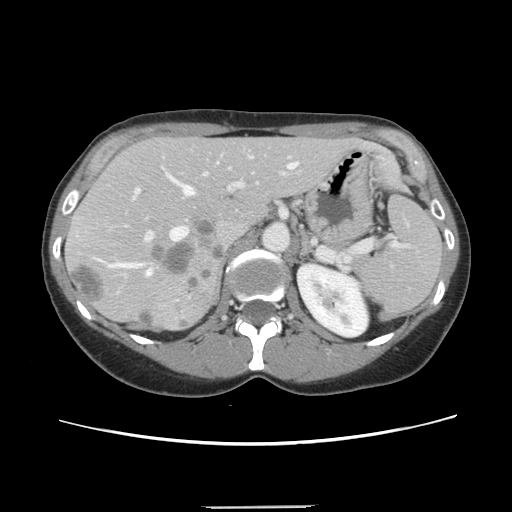 Computed tomography

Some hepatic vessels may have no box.
- hepatic vessel: (x1=168, y1=175, x2=193, y2=195), (x1=287, y1=162, x2=296, y2=170), (x1=170, y1=226, x2=186, y2=240), (x1=227, y1=182, x2=242, y2=189), (x1=96, y1=259, x2=140, y2=267), (x1=132, y1=188, x2=139, y2=198), (x1=216, y1=161, x2=217, y2=163), (x1=203, y1=172, x2=206, y2=174), (x1=144, y1=232, x2=151, y2=240), (x1=162, y1=166, x2=163, y2=168), (x1=145, y1=268, x2=150, y2=275), (x1=282, y1=172, x2=285, y2=174), (x1=248, y1=156, x2=251, y2=157)
- liver tumor: (x1=78, y1=265, x2=103, y2=302), (x1=163, y1=243, x2=195, y2=274)